FLAIR MRI.
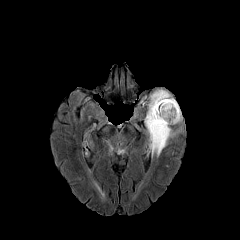
T1-weighted MRI.
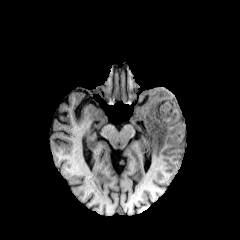
Post-contrast T1-weighted MR image.
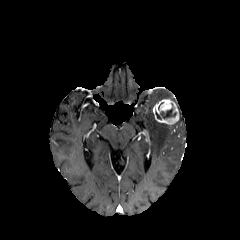
T2-weighted magnetic resonance.
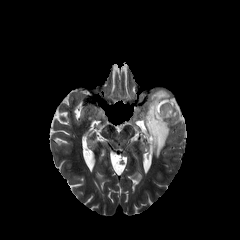
Head
Non-enhancing tumor core — region(161, 110, 176, 118).
Enhancing tumor — region(152, 99, 179, 126).
Edema — region(144, 90, 178, 158).